Computed tomography | Slice 348/756 | Image size 512x512 | Liver
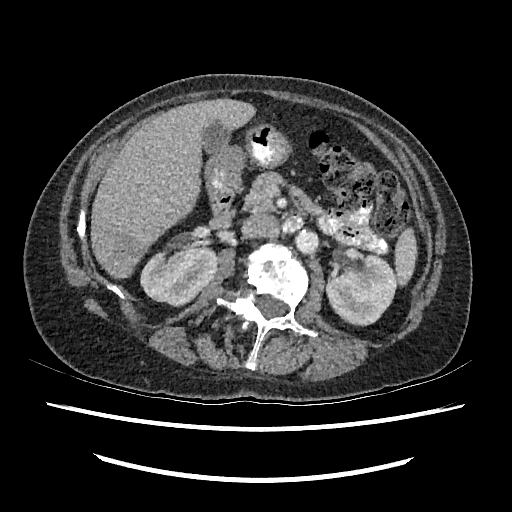
Kidney: bounding box <box>326,256,398,324</box>, <box>141,247,217,304</box>.
Hepatic lesion: bounding box <box>113,237,137,257</box>.
Liver: bounding box <box>91,98,254,278</box>.